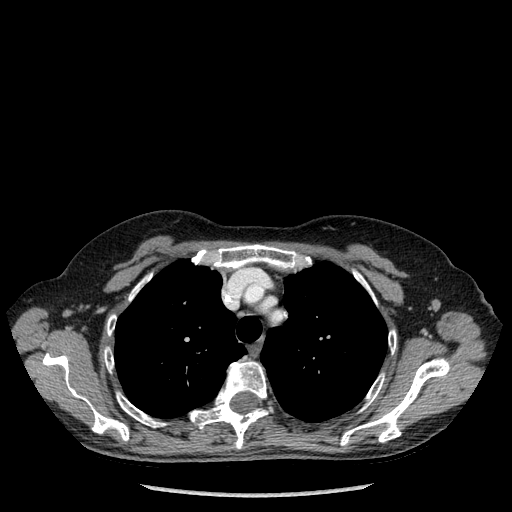
512x512 px, Thorax, CT image

11 bone regions are located at bbox=[42, 353, 129, 440]; bbox=[360, 373, 384, 411]; bbox=[128, 273, 152, 301]; bbox=[116, 392, 166, 427]; bbox=[388, 330, 396, 354]; bbox=[104, 347, 113, 372]; bbox=[107, 314, 116, 335]; bbox=[340, 358, 449, 445]; bbox=[192, 244, 311, 268]; bbox=[190, 361, 272, 448]; bbox=[353, 269, 376, 304]. 2 lung regions are bounded by bbox=[114, 259, 261, 418]; bbox=[260, 262, 387, 422].